CT
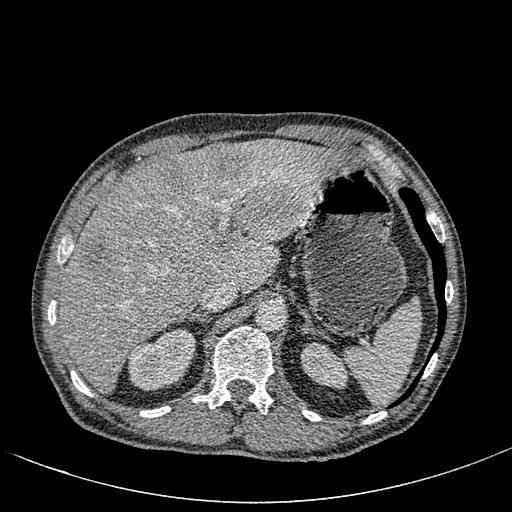 4 focal liver lesion regions appear at [217,234,237,253], [157,157,182,183], [81,234,115,276], [211,144,245,174]. 2 kidney regions are located at [127,330,195,389], [301,343,347,388]. The liver is at [59,139,360,394].